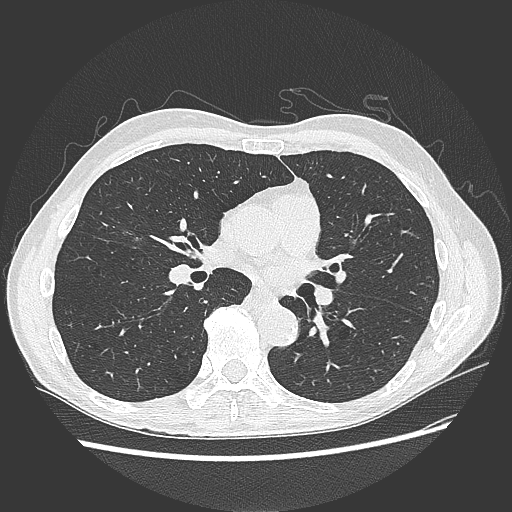
CT scan slice; Thorax; Image size 512x512
Annotated regions:
* lung tumor: 122,232,142,241